CT image
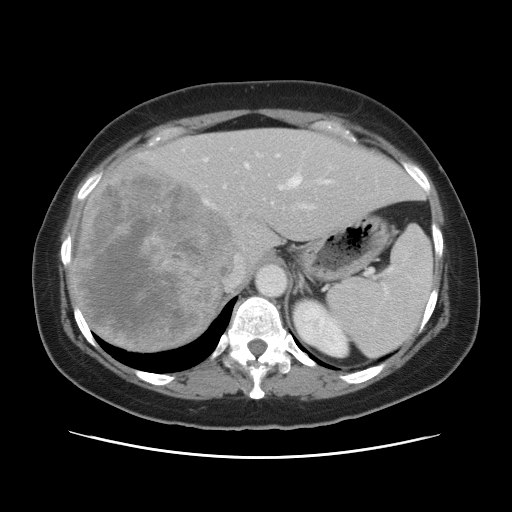

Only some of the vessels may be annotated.
• liver tumor: left=73, top=163, right=235, bottom=346
• hepatic vessel: left=204, top=158, right=208, bottom=161; left=205, top=200, right=207, bottom=202; left=257, top=153, right=259, bottom=155; left=276, top=154, right=278, bottom=157; left=245, top=163, right=248, bottom=167; left=289, top=174, right=300, bottom=186; left=324, top=180, right=332, bottom=183; left=225, top=254, right=244, bottom=290; left=279, top=185, right=283, bottom=189; left=293, top=207, right=294, bottom=208; left=223, top=185, right=225, bottom=187; left=303, top=152, right=304, bottom=154; left=297, top=204, right=314, bottom=209; left=272, top=202, right=273, bottom=204; left=243, top=247, right=244, bottom=249